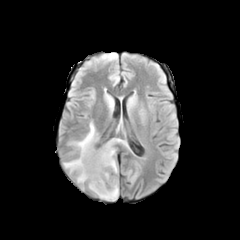
FLAIR MR.
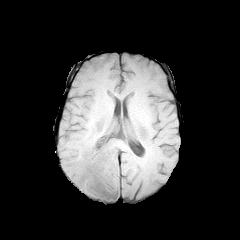
Same slice, T1-weighted magnetic resonance.
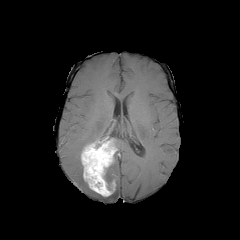
Post-contrast T1-weighted MR image.
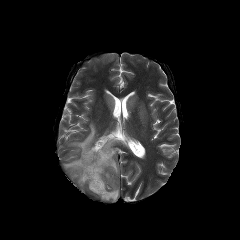
Same slice, T2-weighted MR image.
240x240; Head
non-enhancing_tumor_core:
  - box=[102, 162, 115, 189]
edema:
  - box=[114, 138, 127, 147]
  - box=[109, 158, 118, 174]
  - box=[97, 177, 118, 200]
  - box=[70, 122, 99, 153]
  - box=[63, 157, 87, 187]
enhancing_tumor:
  - box=[81, 138, 115, 196]